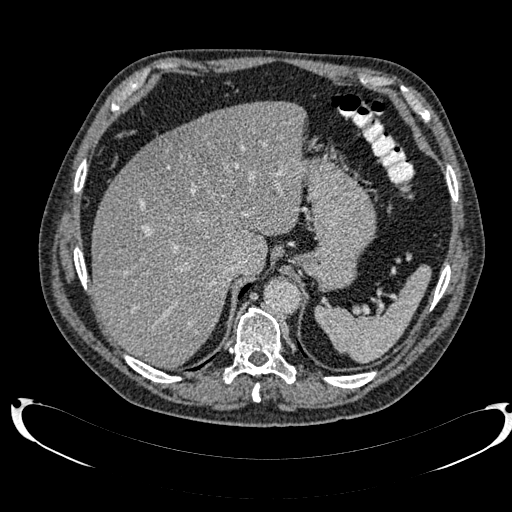
CT slice | Image size 512x512 | Liver
2 liver regions are located at (194, 111, 218, 120), (92, 101, 306, 366). The focal liver lesion appears at (135, 106, 268, 214).